CT image
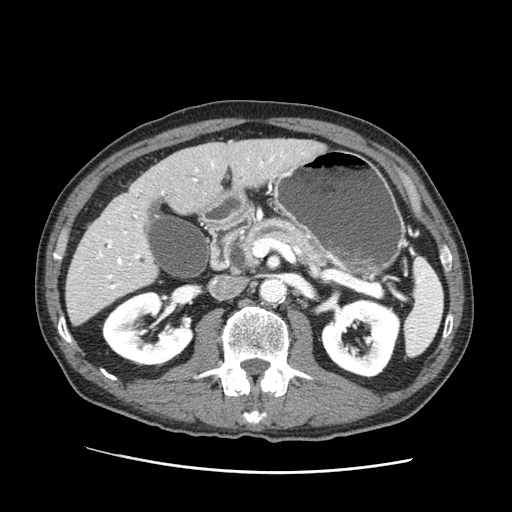 Segmented structures:
• pancreas: <bbox>237, 219, 331, 271</bbox>